Field of view 240 mm wide, 1.00 mm slice spacing; 240x240
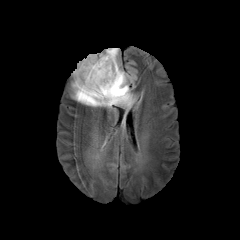
FLAIR magnetic resonance.
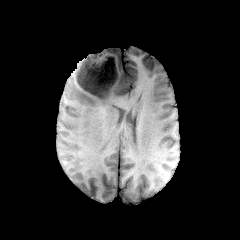
T1-weighted MR.
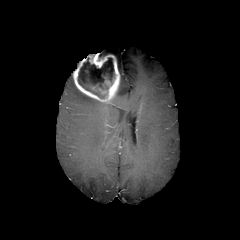
Post-contrast T1-weighted MR.
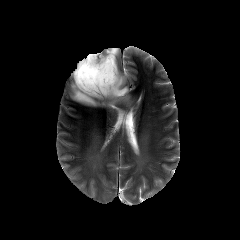
T2-weighted MR.
Findings:
- edema: (71, 48, 136, 111)
- non-enhancing tumor core: (99, 52, 115, 60), (78, 57, 114, 98)
- enhancing tumor: (73, 53, 119, 103)